Brain | Image size 240x240
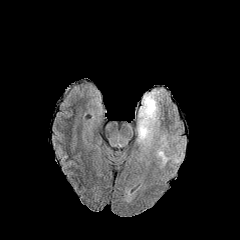
FLAIR MR.
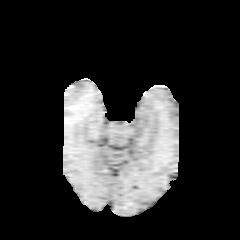
T1-weighted MRI.
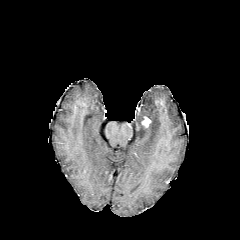
Same slice, post-contrast T1-weighted MR image.
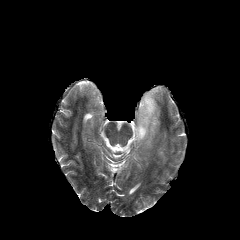
Same slice, T2-weighted MR image.
enhancing_tumor:
  - [141,115,151,128]
edema:
  - [136,88,165,149]
  - [155,141,169,165]
non-enhancing_tumor_core:
  - [136,113,145,132]